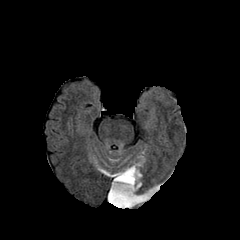
FLAIR MR image.
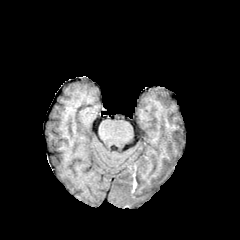
T1-weighted MRI.
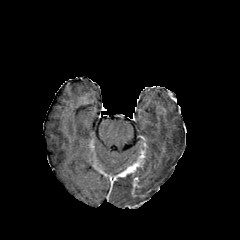
Post-contrast T1-weighted MR image.
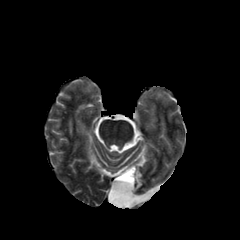
T2-weighted MR image of the same slice.
Segmented structures:
* non-enhancing tumor core: x1=115 y1=166 x2=142 y2=189, x1=134 y1=150 x2=145 y2=163
* edema: x1=108 y1=179 x2=155 y2=208
* enhancing tumor: x1=114 y1=163 x2=142 y2=180